Slice 123 of 155, 240x240 px, Head
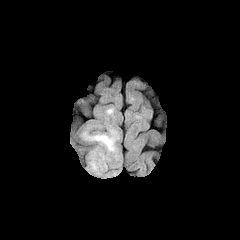
FLAIR magnetic resonance.
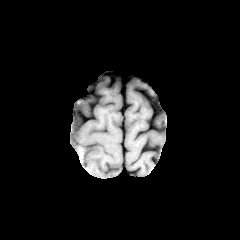
T1-weighted MRI of the same slice.
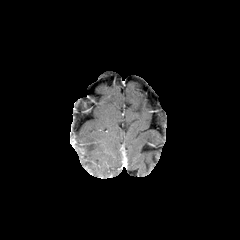
Post-contrast T1-weighted MR image.
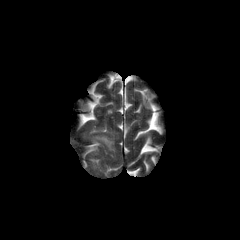
T2-weighted MRI.
- edema: box(83, 133, 114, 150)